Slice 86/155, Image width 240 mm, 240x240
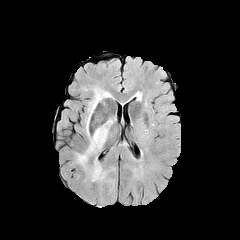
FLAIR MRI.
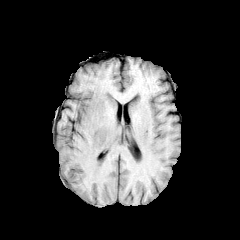
T1-weighted MR image.
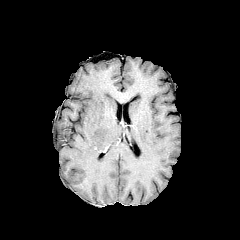
Post-contrast T1-weighted MR of the same slice.
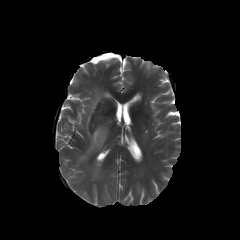
T2-weighted MR.
* edema: bbox=[77, 87, 114, 168]; bbox=[91, 157, 107, 181]